Image size 240x240; Slice 75 of 155; Head
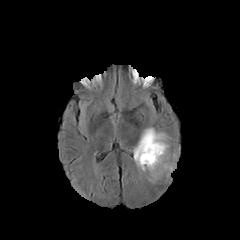
FLAIR magnetic resonance.
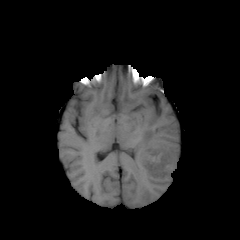
T1-weighted MRI of the same slice.
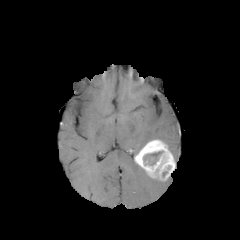
Same slice, post-contrast T1-weighted magnetic resonance.
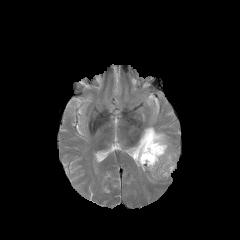
T2-weighted MRI of the same slice.
Segmented structures:
• edema: left=130, top=125, right=171, bottom=154; left=173, top=149, right=179, bottom=166
• enhancing tumor: left=134, top=139, right=176, bottom=180